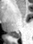
MRI.

posterior_hippocampus:
  - {"x1": 14, "y1": 34, "x2": 19, "y2": 39}